Slice index 109 | Brain
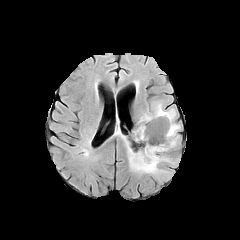
FLAIR MR image.
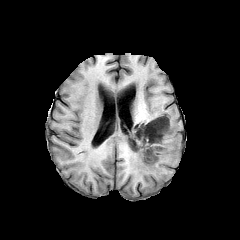
T1-weighted magnetic resonance of the same slice.
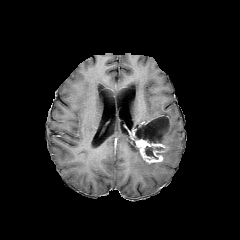
Post-contrast T1-weighted MRI of the same slice.
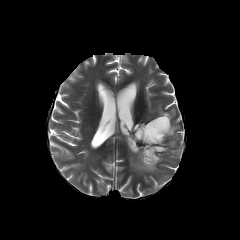
Same slice, T2-weighted magnetic resonance.
* non-enhancing tumor core: box(132, 116, 169, 158)
* enhancing tumor: box(137, 139, 163, 163)
* edema: box(125, 104, 180, 176)